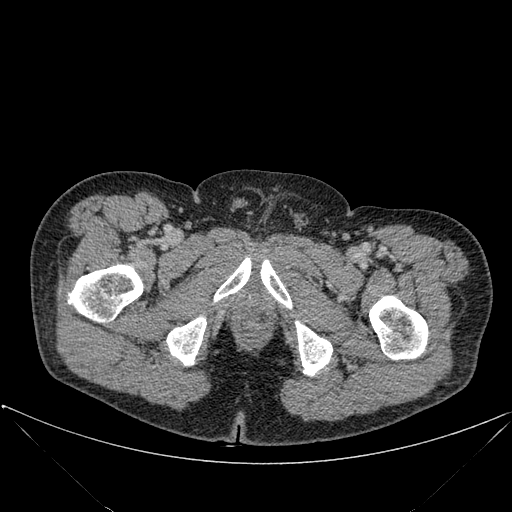 CT scan slice, 512x512
6 bone regions are located at [260,260,291,308], [369,296,428,359], [214,257,251,301], [166,317,206,365], [68,265,143,321], [295,321,332,375].